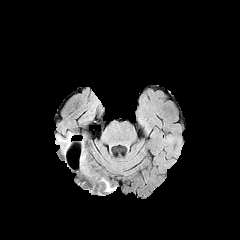
FLAIR MRI.
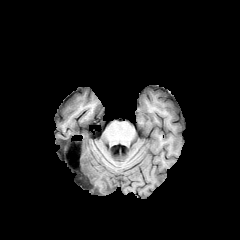
T1-weighted MR image.
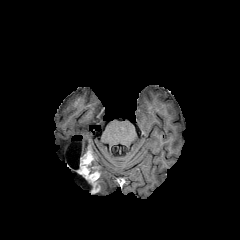
Post-contrast T1-weighted MR image.
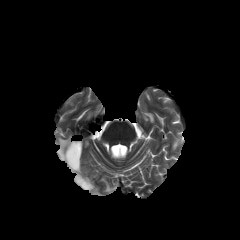
T2-weighted MR.
Head
Edema at box=[94, 174, 113, 191].
Non-enhancing tumor core at box=[89, 164, 99, 177]; box=[88, 179, 98, 192]; box=[80, 153, 94, 170].
Enhancing tumor at box=[80, 158, 97, 179].